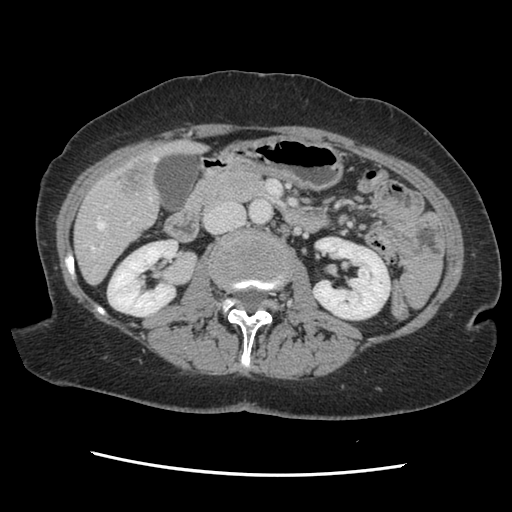
Abdomen; Computed tomography
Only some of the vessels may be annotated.
The liver tumor is located at <box>116,160,150,196</box>. 4 hepatic vessel regions appear at <box>153,157,156,160</box>, <box>97,217,105,229</box>, <box>90,245,100,257</box>, <box>150,196,151,200</box>.